Computed tomography | Slice index 69 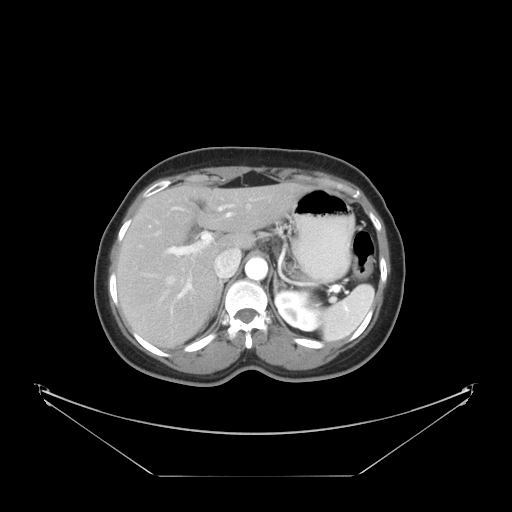
Colon tumor: bounding box [363, 257, 371, 276].